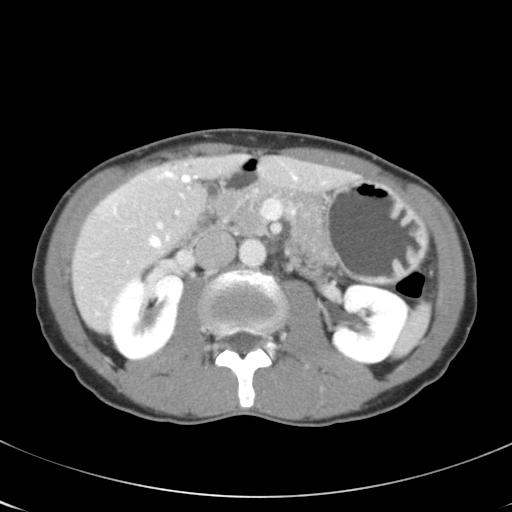
CT
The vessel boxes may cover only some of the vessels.
Hepatic vessel = (114,208,116,213), (176,211,177,213), (150,236,159,246), (158,223,162,228), (164,170,173,176), (183,176,189,181), (292,174,296,179), (322,182,324,183), (167,236,168,239).